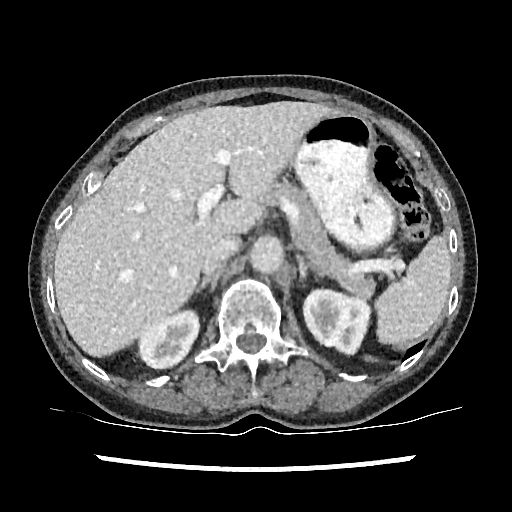
Computed tomography
2 kidney regions are bounded by 304 290 370 352, 140 312 198 371. The liver is bounded by 55 102 333 355.